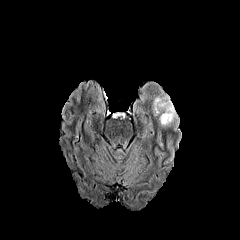
FLAIR MR image.
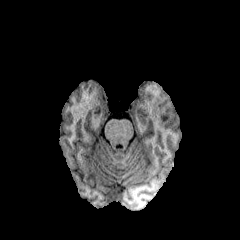
T1-weighted MR image.
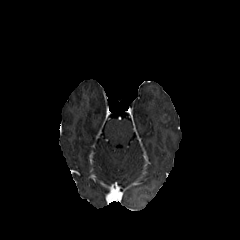
Post-contrast T1-weighted MRI.
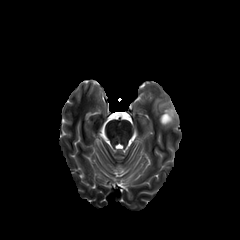
T2-weighted MR image of the same slice.
Head
edema:
  - (141, 117, 152, 133)
  - (141, 83, 178, 131)
enhancing_tumor:
  - (159, 114, 169, 123)